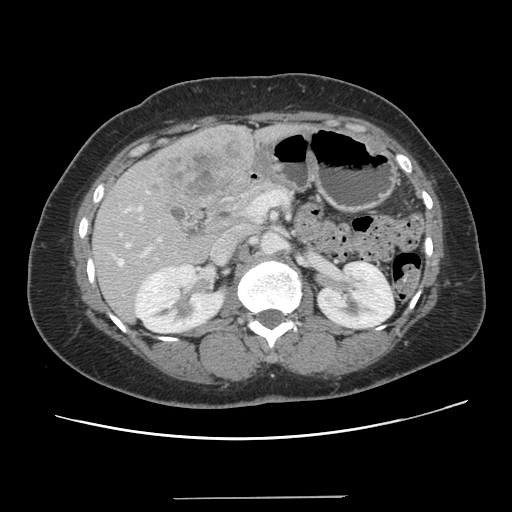

CT slice, Abdomen
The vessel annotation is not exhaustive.
liver tumor: x1=151, y1=141, x2=243, y2=197 | hepatic vessel: x1=157, y1=238, x2=160, y2=240; x1=119, y1=233, x2=122, y2=235; x1=113, y1=255, x2=123, y2=265; x1=126, y1=243, x2=129, y2=247; x1=142, y1=247, x2=151, y2=255; x1=137, y1=207, x2=141, y2=210; x1=139, y1=218, x2=142, y2=219; x1=124, y1=206, x2=131, y2=212